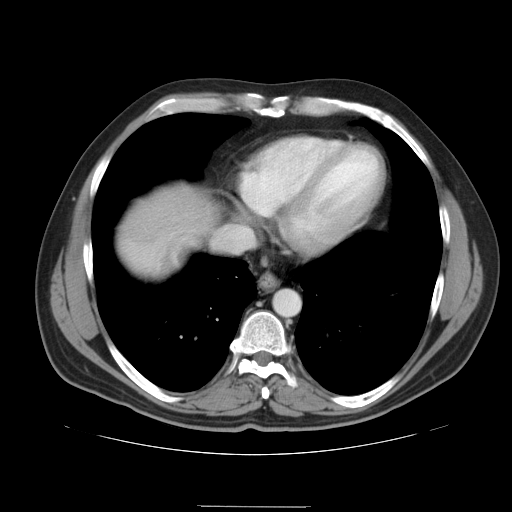
Computed tomography, Liver, Image size 512x512

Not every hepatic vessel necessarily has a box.
liver_tumor:
  - box=[152, 231, 206, 272]
hepatic_vessel:
  - box=[217, 226, 253, 251]